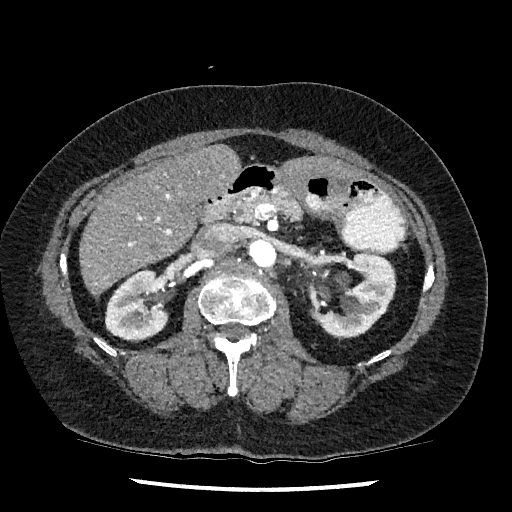
CT slice
Kidney: bounding box [311, 254, 395, 336], [105, 264, 179, 339].
Liver: bounding box [79, 146, 239, 295], [286, 158, 360, 180].